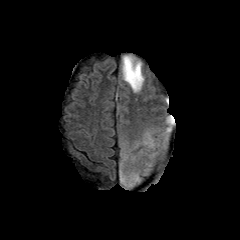
FLAIR MRI.
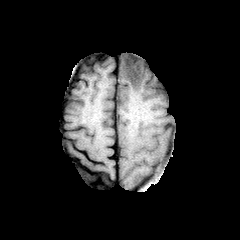
Same slice, T1-weighted MRI.
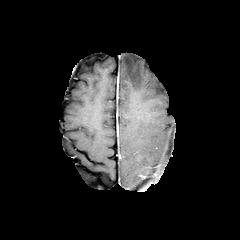
Post-contrast T1-weighted MRI of the same slice.
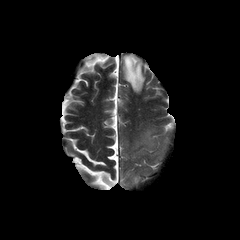
T2-weighted MR image.
Brain
Edema: rect(120, 54, 144, 92).
Non-enhancing tumor core: rect(129, 67, 139, 82).